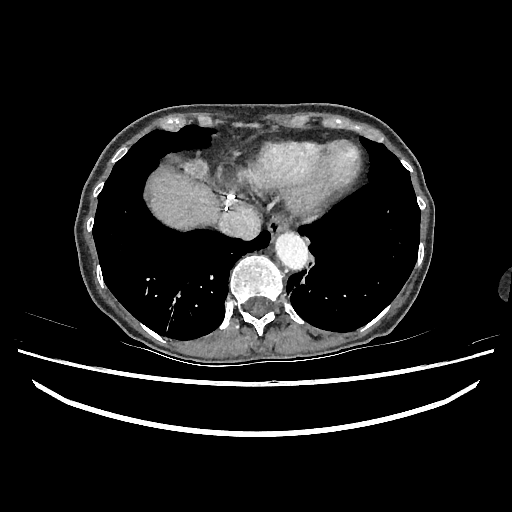
CT slice
Segmented structures:
* liver: {"x1": 148, "y1": 173, "x2": 219, "y2": 228}